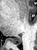

MR image
posterior_hippocampus:
  - left=7, top=35, right=21, bottom=44